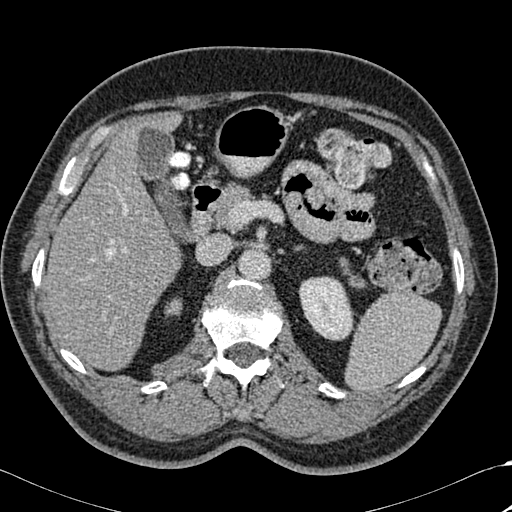
Image size 512x512; Liver; Computed tomography
<segmentation>
  <bone>(319,383,344,397), (32,250,43,285), (399,367,424,386), (61,349,84,372), (453,250,463,291), (201,279,281,386), (142,381,166,393), (59,161,74,194)</bone>
  <liver>(157,112,179,130), (45,126,178,371)</liver>
  <kidney>(300,277,351,339)</kidney>
</segmentation>